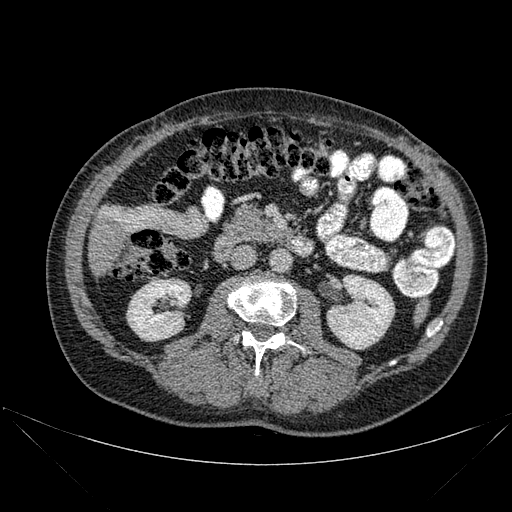
CT scan slice.
2 kidney regions are bounded by rect(127, 279, 190, 340); rect(327, 275, 394, 348). 3 bone regions appear at rect(233, 330, 303, 375); rect(228, 280, 295, 325); rect(427, 322, 441, 336). The liver is located at rect(88, 215, 127, 275).